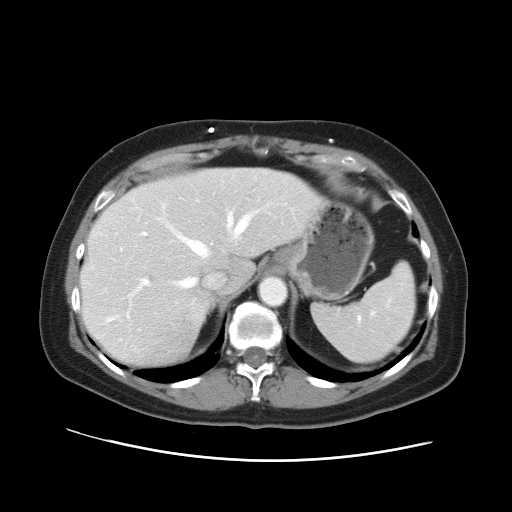 Computed tomography | Image size 512x512
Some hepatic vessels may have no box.
<segmentation>
  <hepatic_vessel>(x1=173, y1=277, x2=196, y2=288), (x1=140, y1=279, x2=148, y2=285), (x1=156, y1=212, x2=210, y2=258), (x1=226, y1=208, x2=255, y2=241)</hepatic_vessel>
</segmentation>